CT image; Image width 400 mm 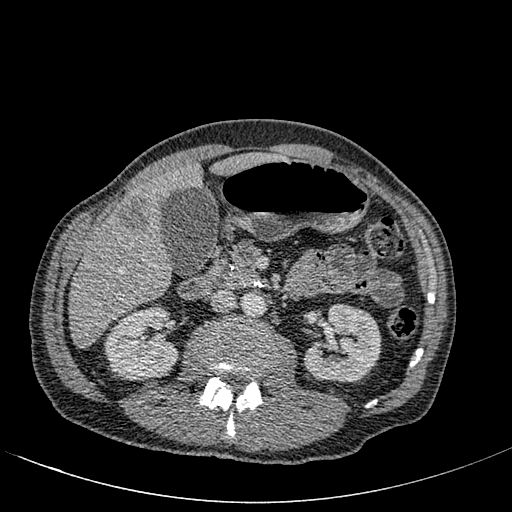

{
  "liver": [
    "(x1=70, y1=161, x2=201, y2=347)",
    "(x1=212, y1=153, x2=287, y2=174)"
  ],
  "kidney": [
    "(x1=304, y1=304, x2=380, y2=381)",
    "(x1=105, y1=307, x2=177, y2=379)"
  ],
  "hepatic_lesion": [
    "(x1=118, y1=197, x2=152, y2=236)"
  ]
}